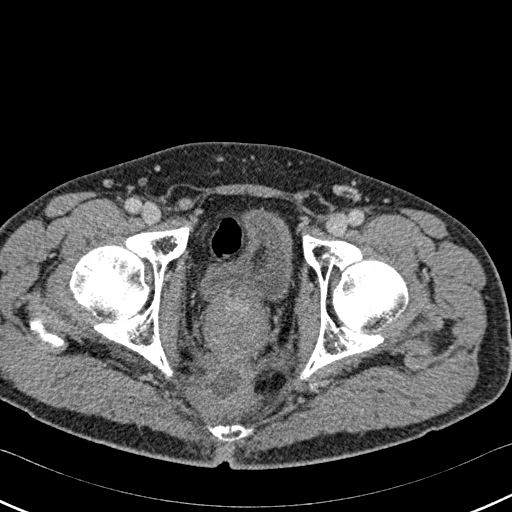 CT.

<segmentation>
  <urinary_bladder>box(200, 211, 292, 311)</urinary_bladder>
  <bone>box(31, 321, 62, 345); box(209, 425, 250, 440); box(300, 235, 407, 379); box(70, 227, 188, 376)</bone>
</segmentation>